Abdomen. Computed tomography.
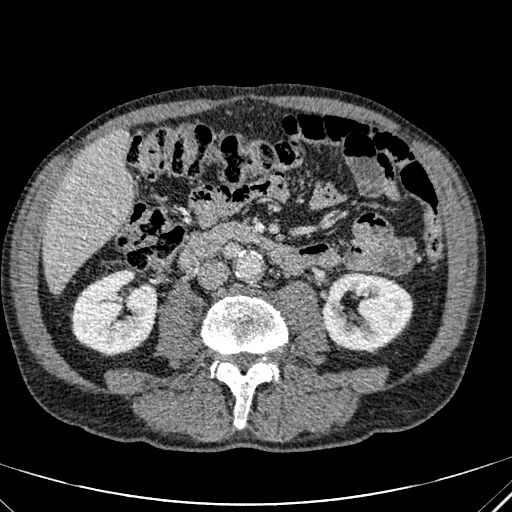 Kidney at 323 274 411 349, 73 271 156 353.
Liver at 43 133 131 292.